FLAIR MRI.
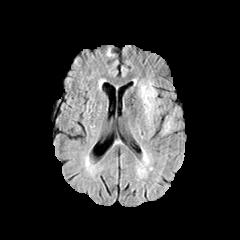
T1-weighted MR image.
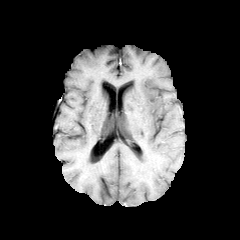
Post-contrast T1-weighted MR image.
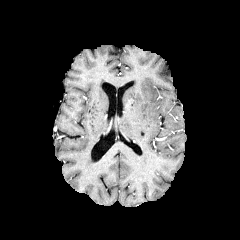
T2-weighted MR image.
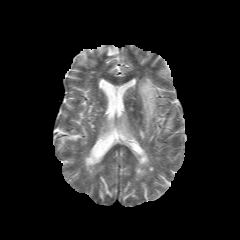
240x240. Head.
edema:
  - 164,120,171,132
  - 140,80,156,124